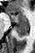

MR image | Hippocampus | 35x53 px
{
  "anterior_hippocampus": [
    "x1=8, y1=13, x2=29, y2=25"
  ],
  "posterior_hippocampus": [
    "x1=14, y1=26, x2=28, y2=38"
  ]
}